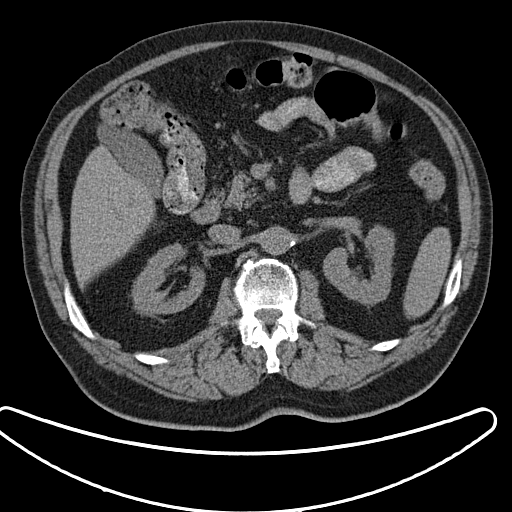

Computed tomography. Spleen: bounding box x1=404 y1=230 x2=450 y2=316.